Head
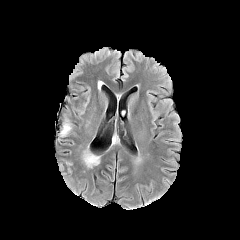
FLAIR magnetic resonance.
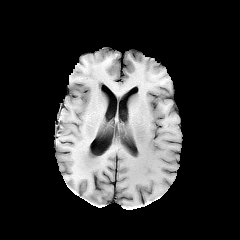
T1-weighted magnetic resonance of the same slice.
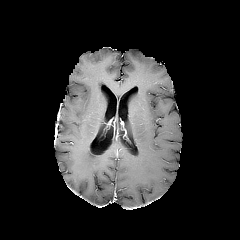
Post-contrast T1-weighted magnetic resonance.
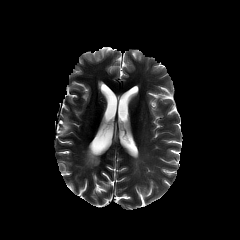
T2-weighted magnetic resonance of the same slice.
2 edema regions are located at rect(84, 150, 99, 167); rect(62, 124, 69, 133).